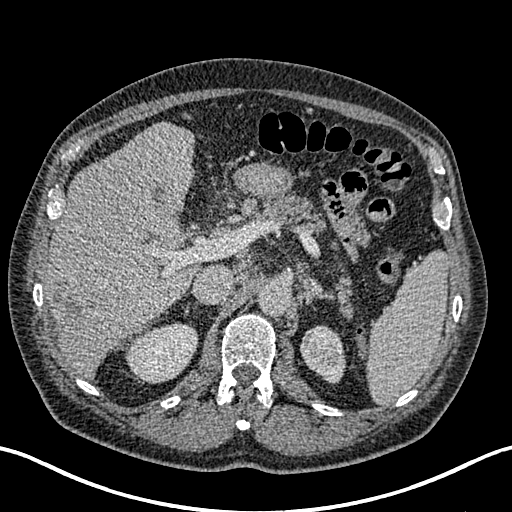 512x512 px; CT image
Findings:
- kidney: <bbox>301, 327, 343, 381</bbox>, <bbox>128, 324, 196, 382</bbox>
- focal liver lesion: <bbox>151, 180, 171, 200</bbox>, <bbox>167, 234, 180, 243</bbox>, <bbox>52, 283, 94, 327</bbox>
- liver: <bbox>45, 123, 198, 377</bbox>